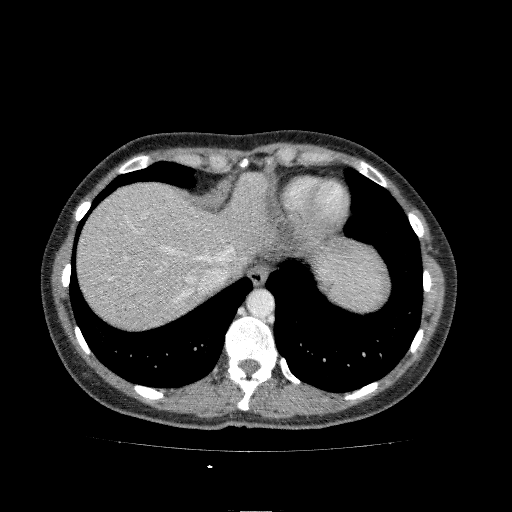 CT slice
liver:
  - box(78, 173, 274, 329)